Brain
FLAIR MR.
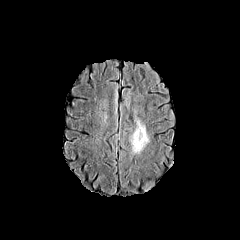
T1-weighted MR.
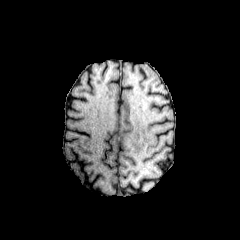
Post-contrast T1-weighted magnetic resonance.
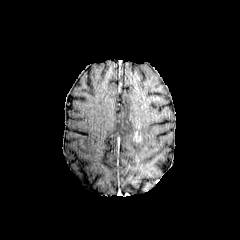
T2-weighted MR.
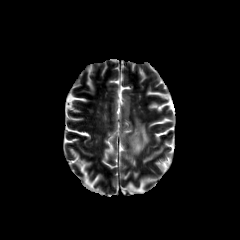
Enhancing tumor: bounding box (x1=134, y1=130, x2=141, y2=143).
Edema: bounding box (x1=131, y1=125, x2=149, y2=151).